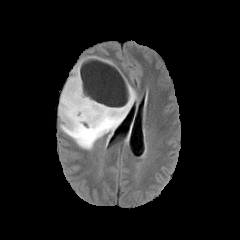
FLAIR MR image.
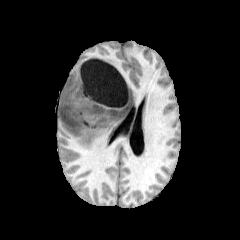
T1-weighted magnetic resonance.
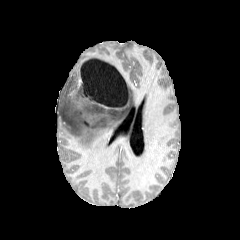
Same slice, post-contrast T1-weighted MR.
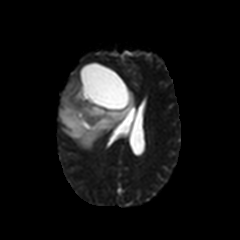
T2-weighted MR of the same slice.
Head
Edema — x1=58, y1=59, x2=137, y2=149.
Non-enhancing tumor core — x1=77, y1=86, x2=129, y2=121; x1=60, y1=107, x2=84, y2=133.